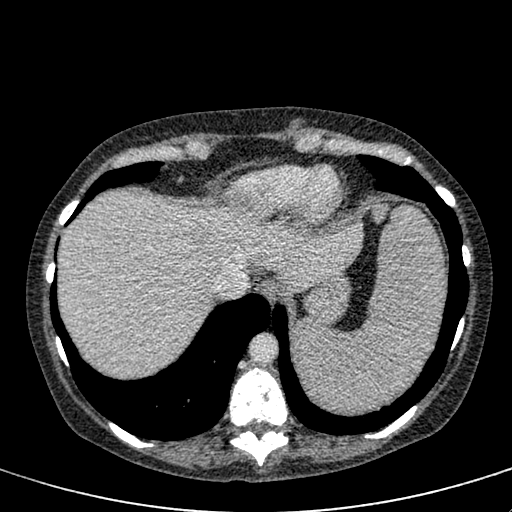
Liver. CT. Liver = <bbox>59, 193, 363, 377</bbox>.
Hepatic lesion = <bbox>187, 227, 214, 247</bbox>.